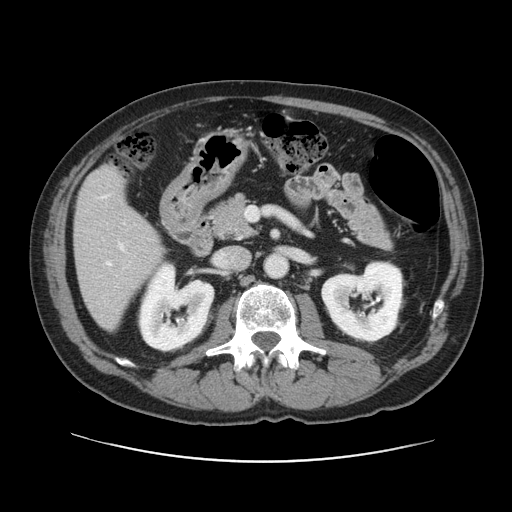

CT slice. 512x512 px.

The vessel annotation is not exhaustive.
Hepatic vessel — (left=100, top=195, right=107, bottom=198), (left=106, top=261, right=110, bottom=265), (left=119, top=245, right=123, bottom=248).